Slice index 18 | Hippocampus | MRI

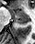

The anterior hippocampus is located at 11 11 28 20. The posterior hippocampus lies within 15 21 28 24.